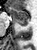

MRI
The posterior hippocampus is at x1=19 y1=24 x2=27 y2=25. The anterior hippocampus appears at x1=8 y1=7 x2=29 y2=23.